CT scan slice. 512x512. Abdomen. 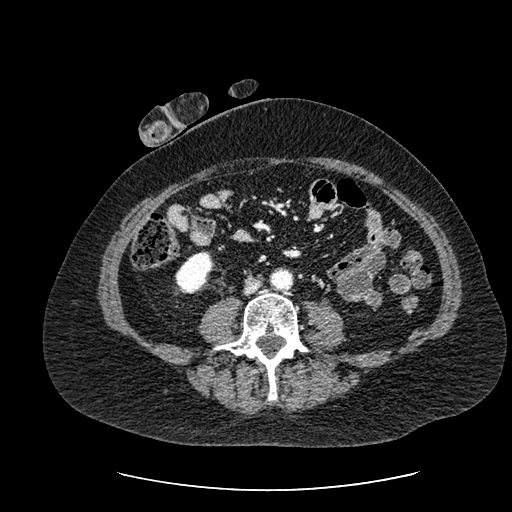

kidney: (left=176, top=252, right=211, bottom=292)